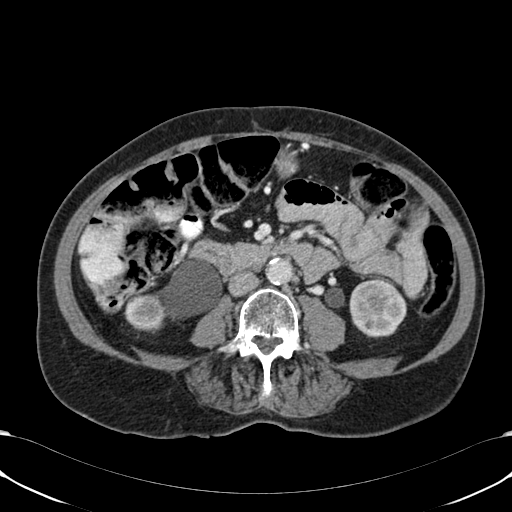

CT, Abdomen
2 kidney regions are bounded by <box>350,280,405,336</box>, <box>126,291,222,328</box>.